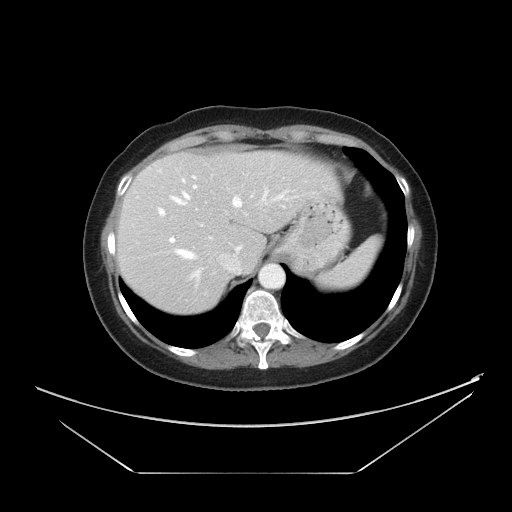

Abdomen; Computed tomography
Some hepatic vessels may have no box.
{"hepatic_vessel": ["x1=170 y1=192 x2=188 y2=204", "x1=263 y1=190 x2=268 y2=203", "x1=159 y1=170 x2=160 y2=171", "x1=275 y1=190 x2=288 y2=198", "x1=182 y1=179 x2=184 y2=181", "x1=175 y1=249 x2=194 y2=258", "x1=190 y1=268 x2=201 y2=281", "x1=169 y1=237 x2=174 y2=242", "x1=282 y1=206 x2=284 y2=207", "x1=193 y1=185 x2=196 y2=188", "x1=193 y1=176 x2=195 y2=177", "x1=158 y1=208 x2=164 y2=215", "x1=209 y1=236 x2=211 y2=238", "x1=232 y1=196 x2=241 y2=206", "x1=218 y1=246 x2=241 y2=273"]}